Brain
FLAIR magnetic resonance.
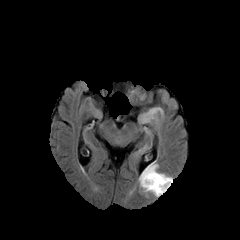
T1-weighted MRI.
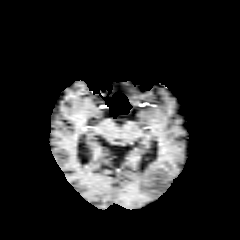
Post-contrast T1-weighted magnetic resonance.
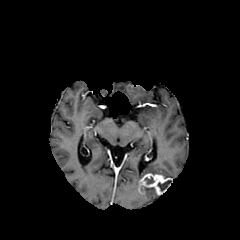
T2-weighted MR image.
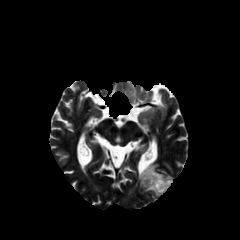
Annotated regions:
• non-enhancing tumor core: bbox=[158, 180, 172, 190]
• edema: bbox=[137, 160, 159, 185]; bbox=[144, 187, 160, 197]
• enhancing tumor: bbox=[139, 173, 172, 195]